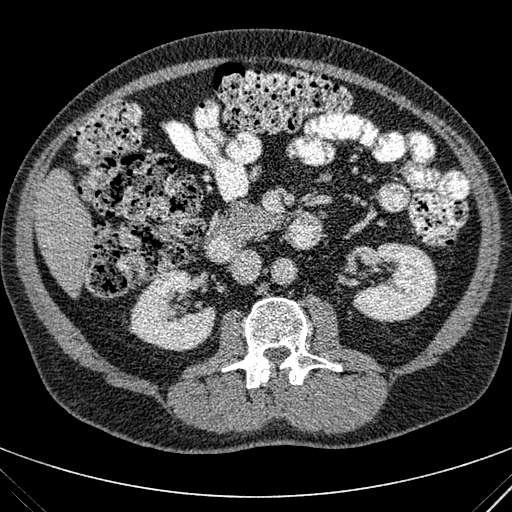

Liver, CT, 512x512 px
{
  "kidney": [
    "[130,270,214,350]",
    "[354,243,436,321]"
  ],
  "liver": [
    "[35,169,91,297]"
  ]
}